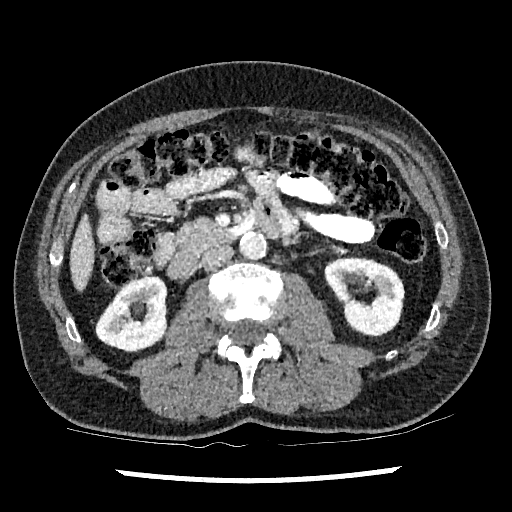
CT

Kidney at bbox=[97, 277, 165, 350]; bbox=[325, 259, 403, 334].
Liver at bbox=[70, 216, 93, 289].